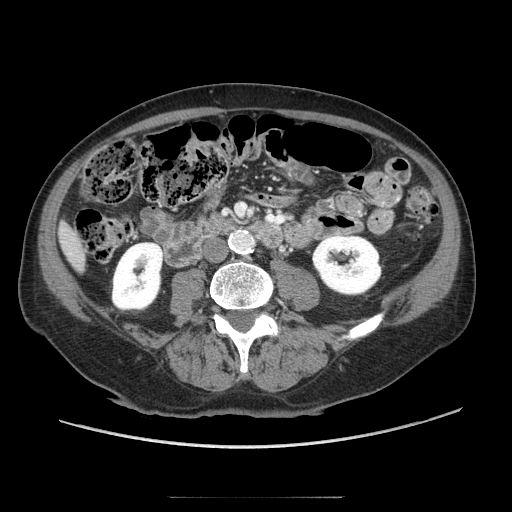 Abdomen; CT image
pancreas:
  - [x1=197, y1=214, x2=233, y2=235]